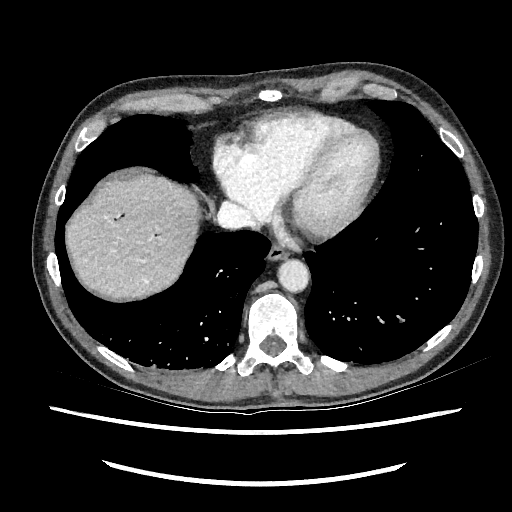 Computed tomography
Liver — 68 176 198 298.